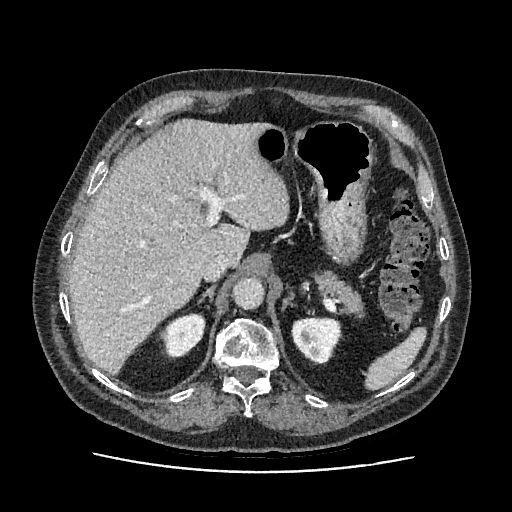
Computed tomography
2 kidney regions are bounded by <box>293,318,339,362</box>, <box>166,315,203,355</box>. The liver is bounded by <box>69,119,288,374</box>.